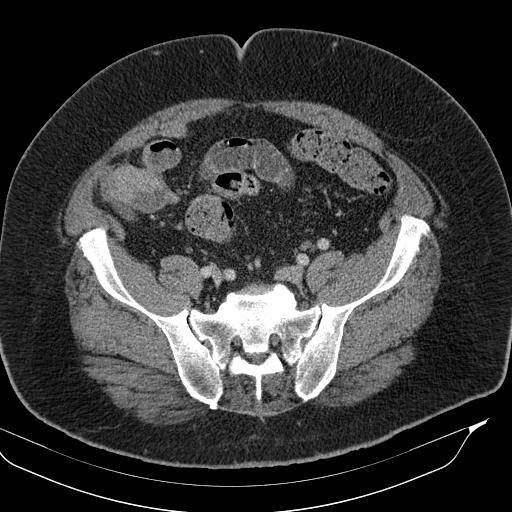
CT image
Colon tumor — [107,166,166,204].